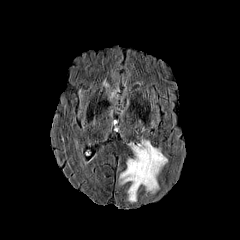
FLAIR MRI.
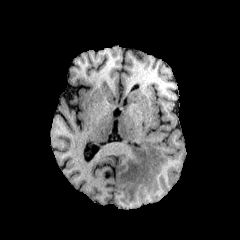
Same slice, T1-weighted MR image.
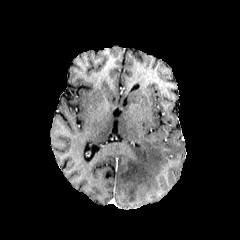
Post-contrast T1-weighted MRI.
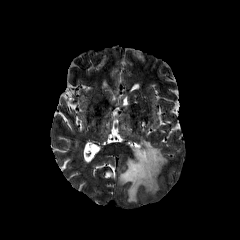
T2-weighted MR of the same slice.
The edema lies within x1=119, y1=135, x2=167, y2=203.